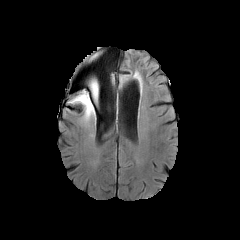
FLAIR MR.
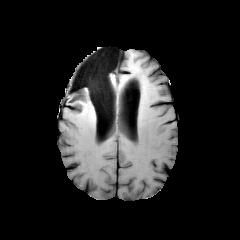
Same slice, T1-weighted MRI.
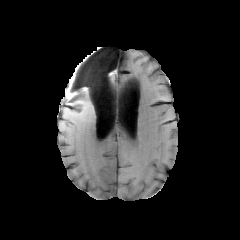
Post-contrast T1-weighted MRI.
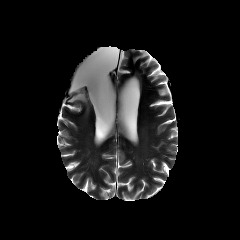
T2-weighted magnetic resonance.
Brain; 240x240 px
edema: 81 102 95 118, 72 76 100 101 | non-enhancing tumor core: 76 93 98 110